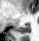

MRI slice
The posterior hippocampus lies within (x1=17, y1=25, x2=29, y2=33).